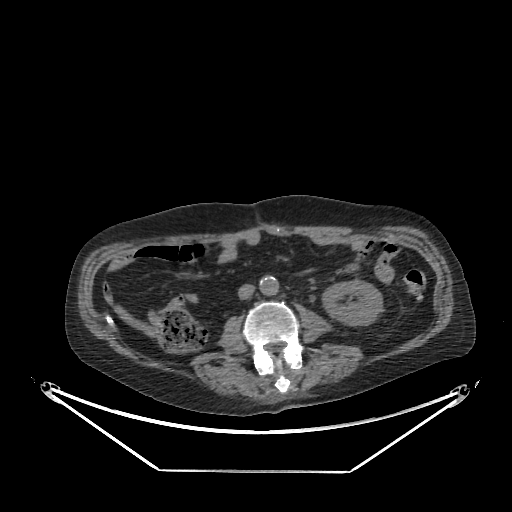
Abdomen. CT image. 512x512 px.
- kidney: l=322, t=279, r=383, b=325